Field of view 240 mm wide, 1.00 mm slice spacing | Brain | Image size 240x240
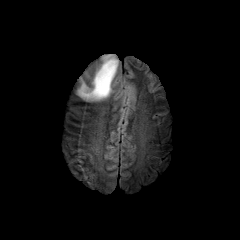
FLAIR MR image.
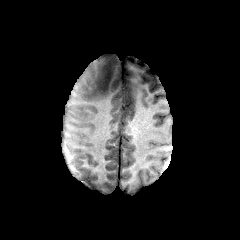
T1-weighted MRI.
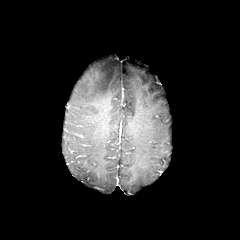
Same slice, post-contrast T1-weighted magnetic resonance.
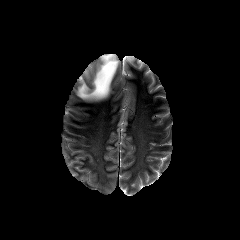
T2-weighted MRI of the same slice.
Edema = rect(78, 54, 118, 100).